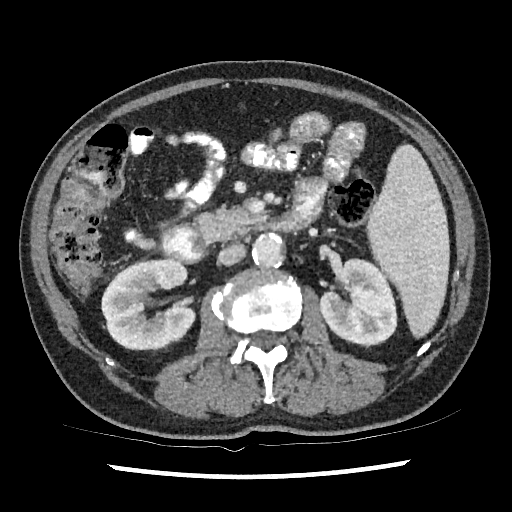
CT scan slice, Abdomen, 512x512

Kidney = {"x1": 320, "y1": 259, "x2": 396, "y2": 345}, {"x1": 102, "y1": 258, "x2": 194, "y2": 349}.